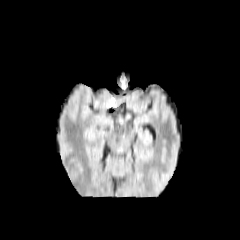
FLAIR MR image.
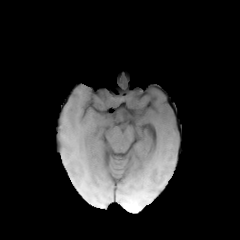
T1-weighted magnetic resonance of the same slice.
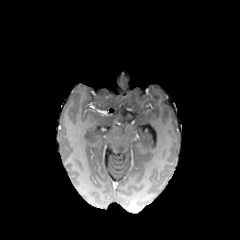
Post-contrast T1-weighted magnetic resonance of the same slice.
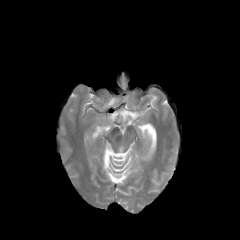
Same slice, T2-weighted MR image.
Head. 240x240 px.
non-enhancing tumor core: [x1=91, y1=88, x2=112, y2=109]